Slice 84/155, Field of view 240x240 mm, Head
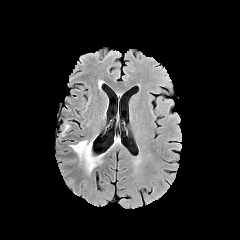
FLAIR magnetic resonance.
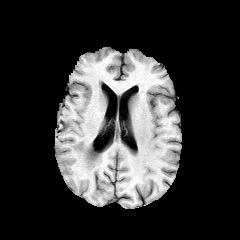
T1-weighted MR image of the same slice.
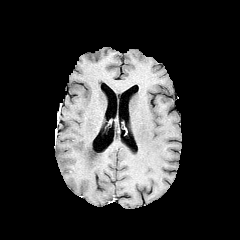
Same slice, post-contrast T1-weighted magnetic resonance.
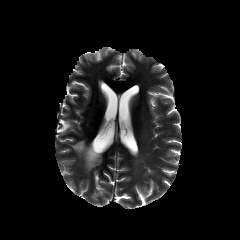
T2-weighted MR of the same slice.
Annotated regions:
* edema: l=69, t=140, r=101, b=173